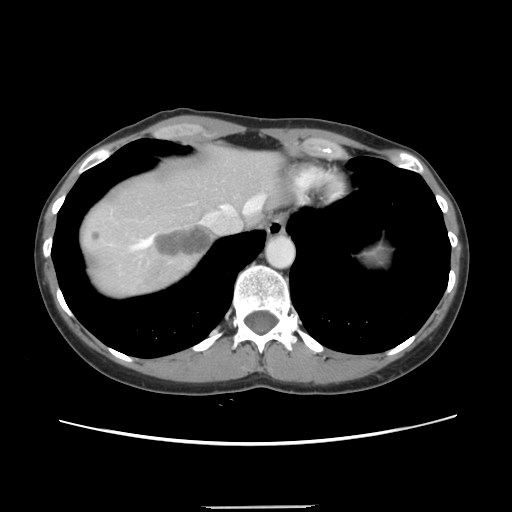

512x512 px, CT image, Abdomen
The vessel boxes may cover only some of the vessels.
Hepatic vessel at <box>244,202,248,209</box>, <box>133,236,152,248</box>.
Liver tumor at <box>155,227,206,255</box>.